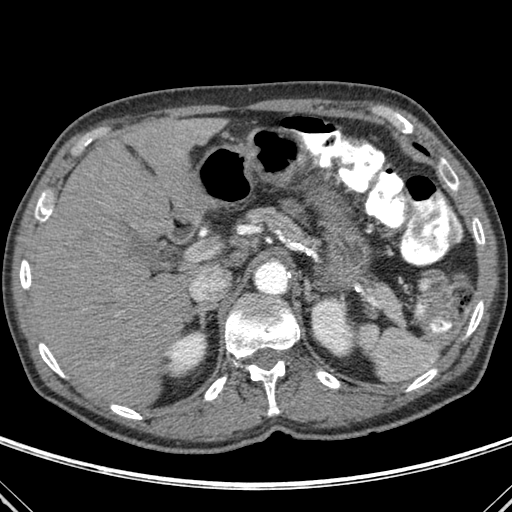
CT slice
<segmentation>
  <bone>[246,361,284,415], [19,260,31,288], [472,218,484,244], [225,290,299,359], [406,369,436,391], [441,158,459,190], [110,406,142,419], [316,371,339,388], [39,343,64,377], [35,194,51,221], [466,301,483,336], [204,376,226,400]</bone>
  <lung>[414,144,427,154]</lung>
  <liver>[33,118,228,410]</liver>
  <kidney>[313,301,351,352], [169,334,204,370]</kidney>
</segmentation>